Brain.
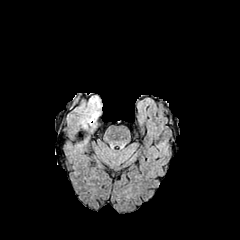
FLAIR MR.
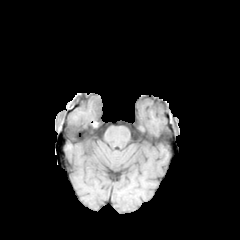
T1-weighted MRI.
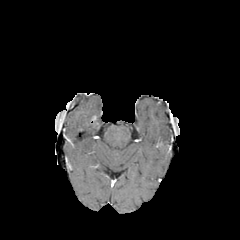
Post-contrast T1-weighted magnetic resonance.
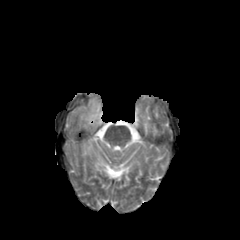
T2-weighted MR image.
The edema lies within bbox=[80, 97, 101, 127].